FLAIR MR image.
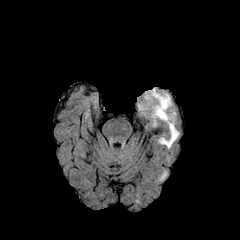
T1-weighted MRI.
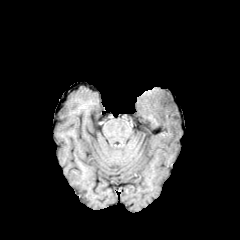
Post-contrast T1-weighted MR.
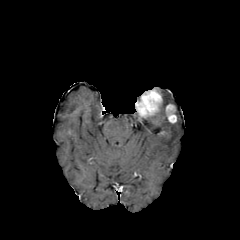
T2-weighted MR.
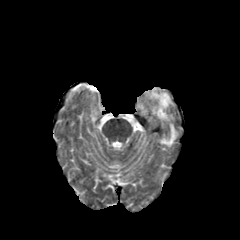
240x240
• enhancing tumor: 165 104 176 123, 136 88 162 117
• edema: 155 92 178 148